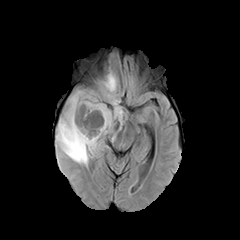
FLAIR MR.
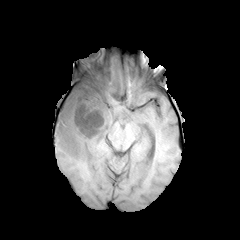
Same slice, T1-weighted MR.
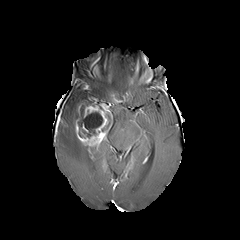
Post-contrast T1-weighted MRI of the same slice.
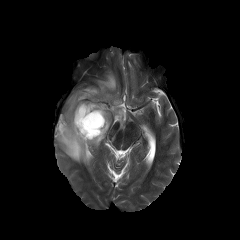
T2-weighted MR.
Brain; 240x240 px
Non-enhancing tumor core = [57, 118, 63, 133], [80, 94, 94, 105], [96, 94, 117, 108], [72, 106, 103, 136].
Edema = [55, 74, 118, 166], [108, 101, 126, 133].
Enhancing tumor = [75, 98, 111, 145].